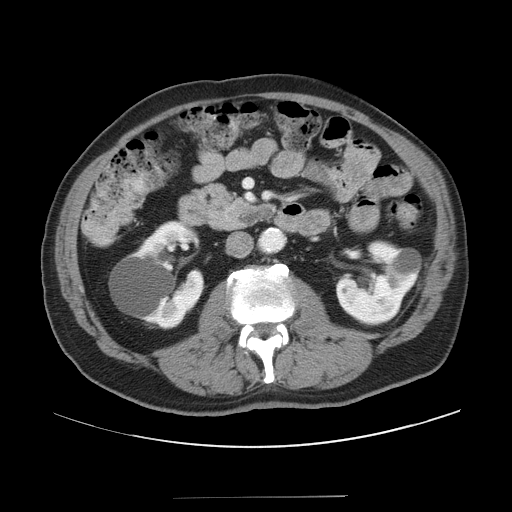 CT slice; 512x512 px
{
  "pancreatic_tumor": [
    "left=238, top=208, right=272, bottom=225"
  ],
  "pancreas": [
    "left=192, top=183, right=276, bottom=230"
  ]
}